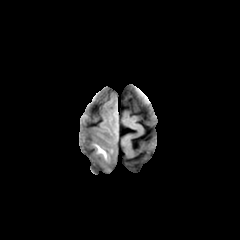
FLAIR MR image.
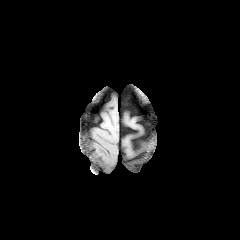
T1-weighted MRI.
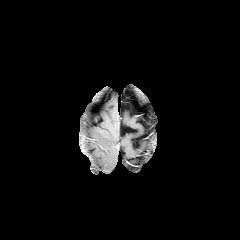
Post-contrast T1-weighted MR image.
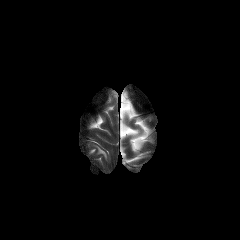
T2-weighted magnetic resonance.
Brain.
Edema: bounding box (95, 145, 107, 158).